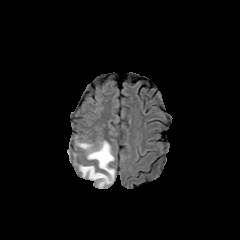
FLAIR MR image.
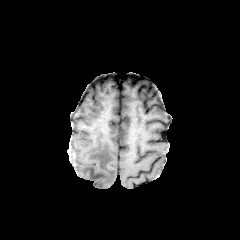
T1-weighted MR image.
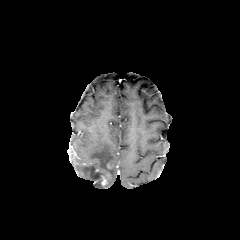
Same slice, post-contrast T1-weighted MR.
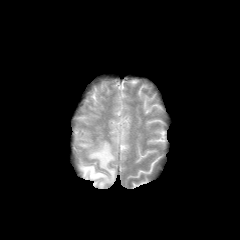
Same slice, T2-weighted MRI.
non-enhancing tumor core: <box>98,173,109,183</box> | edema: <box>76,137,115,188</box>